Head; 240x240 px
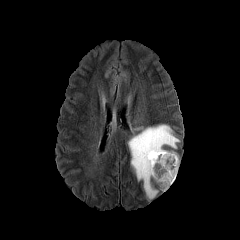
FLAIR magnetic resonance.
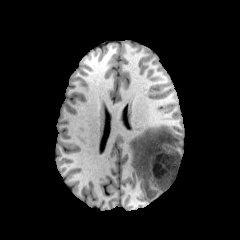
Same slice, T1-weighted magnetic resonance.
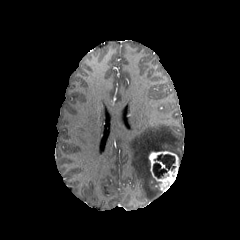
Post-contrast T1-weighted MR image.
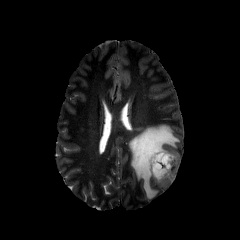
T2-weighted magnetic resonance of the same slice.
The edema lies within (left=128, top=124, right=179, bottom=201). 2 non-enhancing tumor core regions are located at (left=150, top=177, right=162, bottom=193), (left=152, top=154, right=176, bottom=178). The enhancing tumor is located at (left=148, top=151, right=179, bottom=192).